FLAIR magnetic resonance.
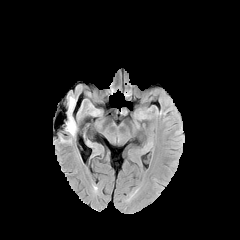
T1-weighted magnetic resonance.
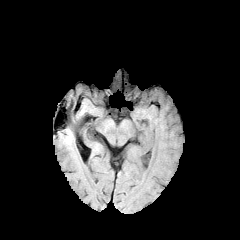
Post-contrast T1-weighted MR image.
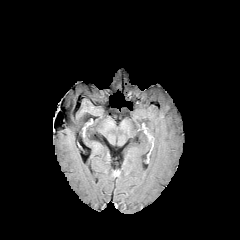
T2-weighted MR image.
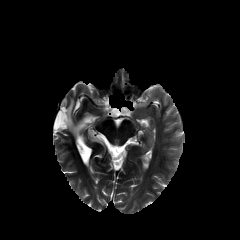
240x240
The edema is bounded by <box>65,97,77,137</box>.